Slice 56/109. Field of view 487 mm wide, 2.50 mm slice spacing. CT. 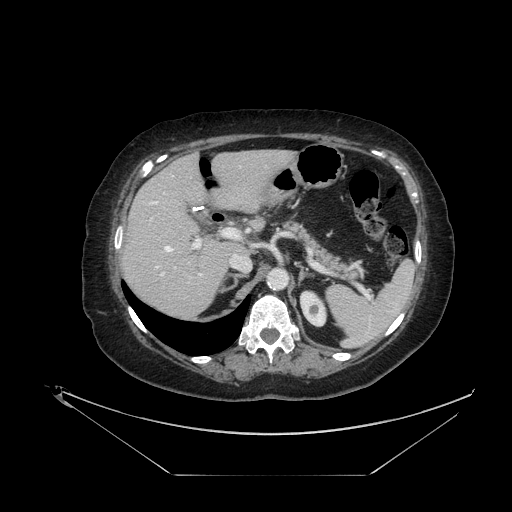

The pancreas lies within [x1=285, y1=221, x2=359, y2=278].